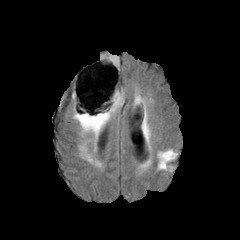
FLAIR MRI.
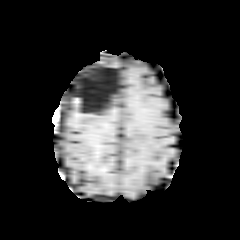
T1-weighted MRI.
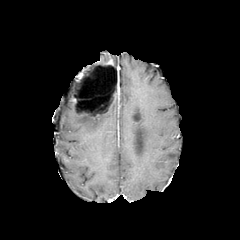
Post-contrast T1-weighted MR image.
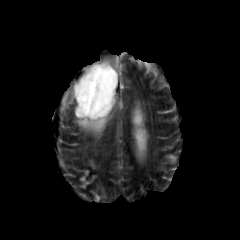
T2-weighted MRI.
Head
Segmented structures:
- edema: (x1=72, y1=86, x2=124, y2=146), (x1=80, y1=145, x2=96, y2=163), (x1=134, y1=95, x2=149, y2=141), (x1=158, y1=150, x2=173, y2=169)
- non-enhancing tumor core: (x1=76, y1=86, x2=121, y2=117)